512x512. Field of view 404 mm wide, 0.70 mm slice spacing. Computed tomography. Liver.
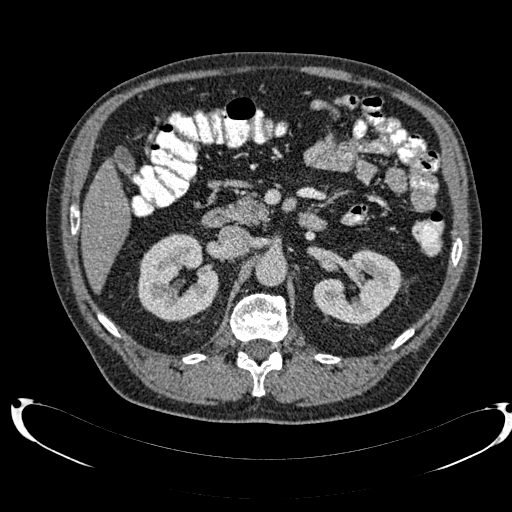 Kidney — [313, 250, 401, 325], [138, 234, 218, 321].
Liver — [82, 159, 130, 293].